Slice index 107
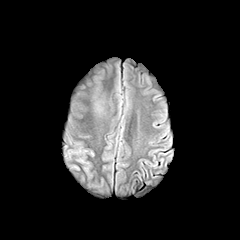
FLAIR MRI.
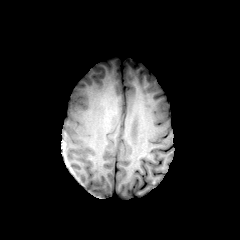
T1-weighted MRI of the same slice.
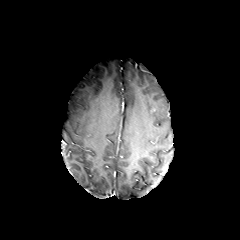
Post-contrast T1-weighted magnetic resonance.
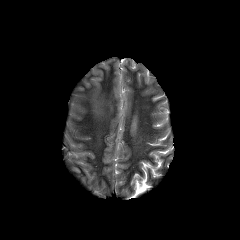
T2-weighted magnetic resonance of the same slice.
The edema is at box(93, 99, 105, 116).